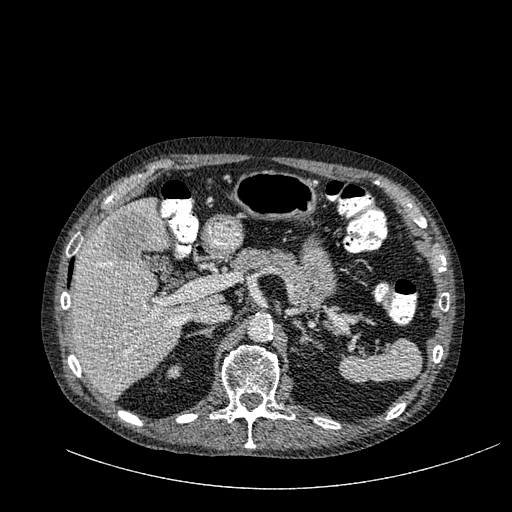

Computed tomography. The kidney is bounded by 167 365 181 378. The liver appears at 71 197 223 398. The liver lesion appears at 104 210 152 264.